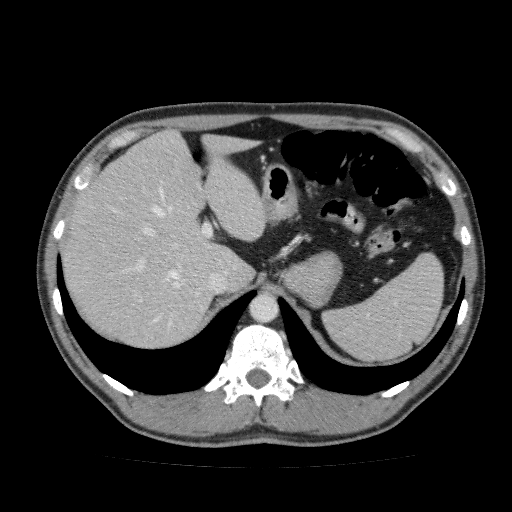

Liver, CT
liver: (left=63, top=129, right=265, bottom=350)